Head.
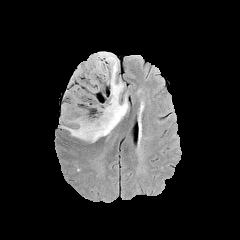
FLAIR magnetic resonance.
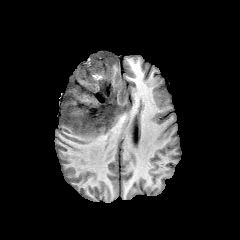
T1-weighted magnetic resonance.
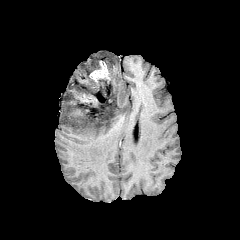
Same slice, post-contrast T1-weighted MRI.
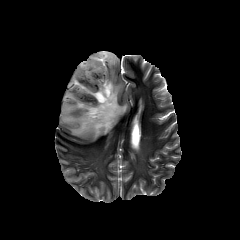
T2-weighted MR image of the same slice.
Edema = x1=63, y1=52, x2=129, y2=142.
Enhancing tumor = x1=90, y1=61, x2=109, y2=81.
Non-enhancing tumor core = x1=80, y1=94, x2=118, y2=126; x1=93, y1=53, x2=111, y2=70.